CT slice, Slice index 110 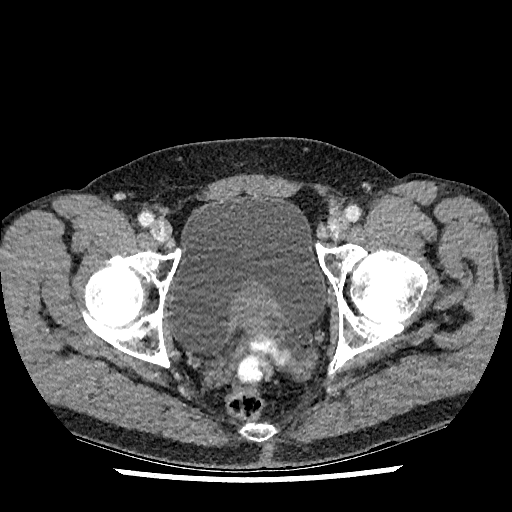 <segmentation>
  <urinary_bladder><bbox>168, 197, 327, 352</bbox></urinary_bladder>
</segmentation>